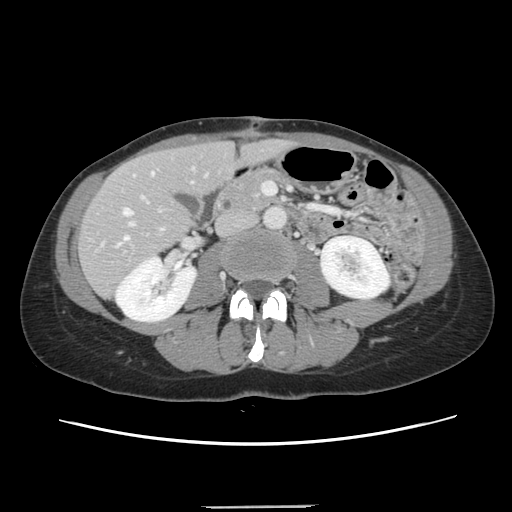 CT
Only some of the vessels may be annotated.
hepatic vessel: l=123, t=236, r=128, b=240; l=101, t=242, r=102, b=245; l=141, t=196, r=147, b=202; l=116, t=243, r=120, b=245; l=159, t=228, r=163, b=229; l=128, t=222, r=133, b=225; l=151, t=171, r=153, b=174; l=191, t=168, r=193, b=169; l=123, t=208, r=131, b=214; l=205, t=173, r=206, b=175